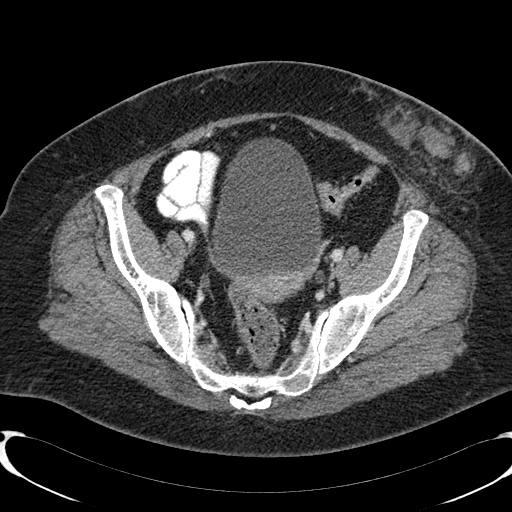
512x512 px | CT

The urinary bladder lies within l=212, t=138, r=321, b=275.